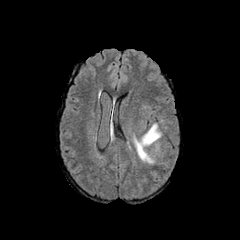
FLAIR MRI.
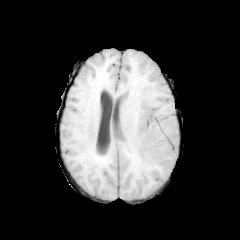
T1-weighted magnetic resonance.
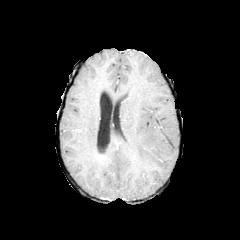
Post-contrast T1-weighted MRI of the same slice.
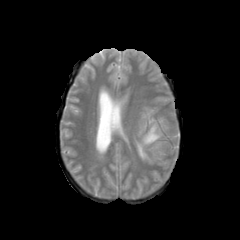
T2-weighted MR.
edema:
  - region(134, 122, 162, 163)